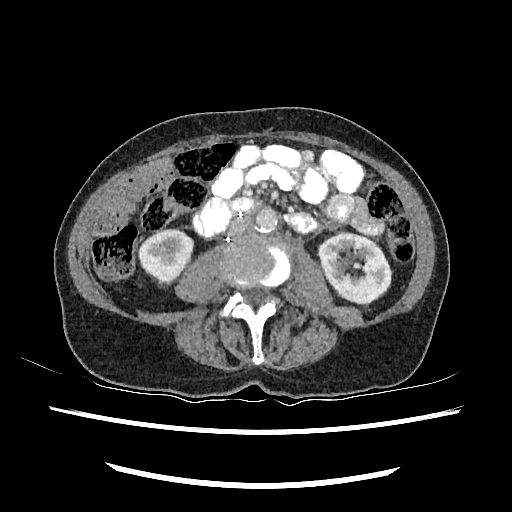 512x512 px | CT scan slice
kidney:
  - 140, 230, 192, 280
  - 319, 232, 390, 302